FLAIR MR.
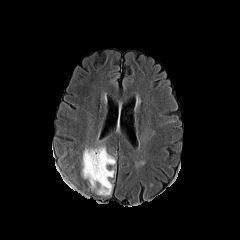
T1-weighted MR image.
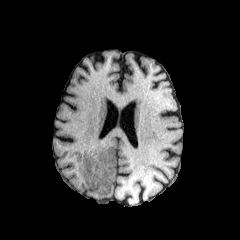
Post-contrast T1-weighted MR.
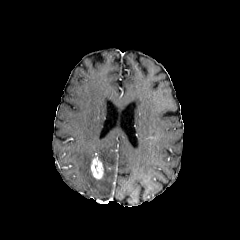
T2-weighted MR image.
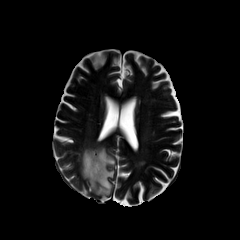
Brain
Edema at {"x1": 81, "y1": 147, "x2": 115, "y2": 195}.
Enhancing tumor at {"x1": 90, "y1": 156, "x2": 103, "y2": 181}.